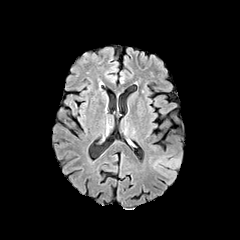
FLAIR MRI.
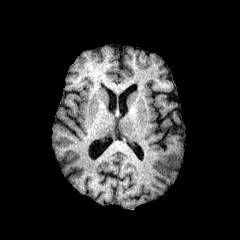
T1-weighted MR.
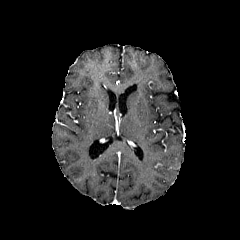
Post-contrast T1-weighted MRI.
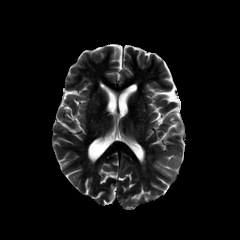
T2-weighted MR image.
Edema — region(148, 148, 182, 177).